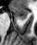 MRI
{"anterior_hippocampus": ["left=11, top=7, right=28, bottom=19"]}